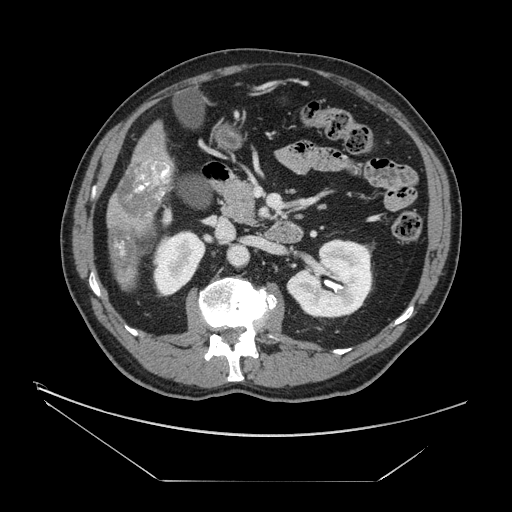
Computed tomography. Liver.

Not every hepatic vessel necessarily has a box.
Liver tumor — l=109, t=229, r=138, b=269; l=117, t=162, r=171, b=217.